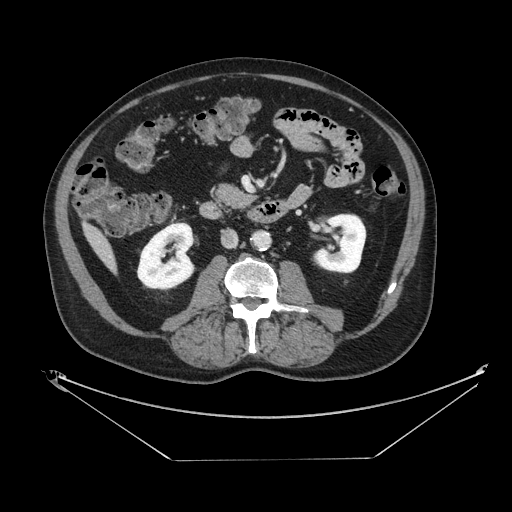

CT; Abdomen
{
  "pancreas": [
    "<box>214,183,256,207</box>"
  ]
}